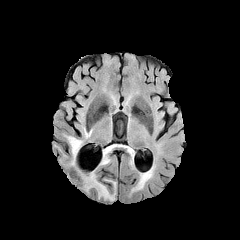
FLAIR MR.
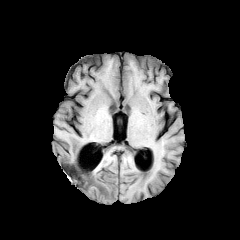
Same slice, T1-weighted magnetic resonance.
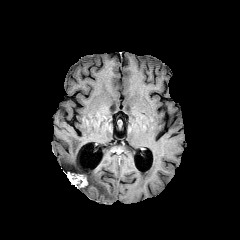
Post-contrast T1-weighted MRI.
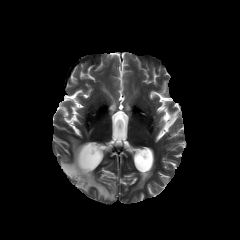
T2-weighted MR.
Image size 240x240.
edema:
  - box(78, 168, 115, 200)
  - box(103, 178, 115, 191)
  - box(68, 137, 83, 164)
  - box(101, 145, 111, 164)
  - box(136, 168, 151, 187)
enhancing_tumor:
  - box(72, 174, 87, 187)
non-enhancing_tumor_core:
  - box(64, 164, 80, 179)
  - box(83, 174, 90, 189)